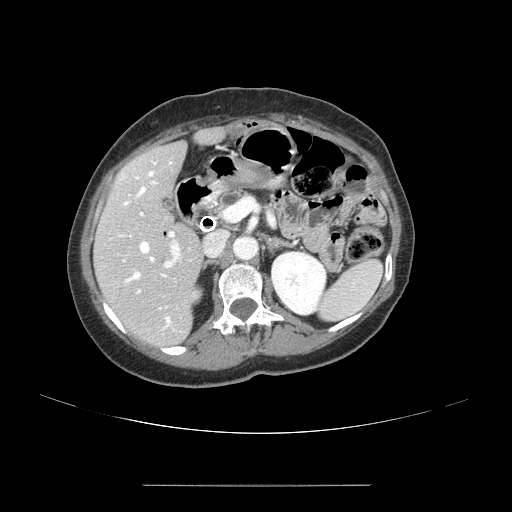 CT image

The pancreas lies within <box>218,191,245,214</box>.